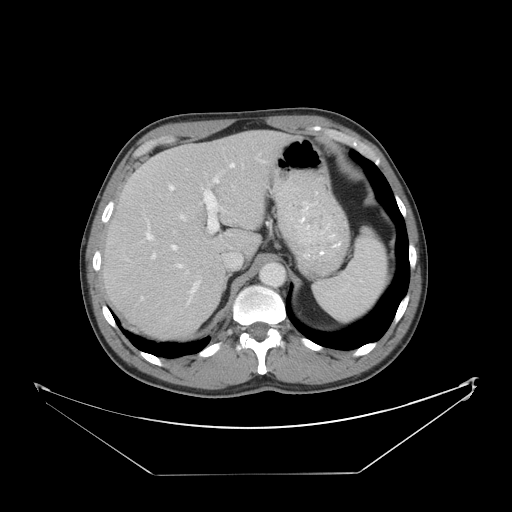 512x512 px | CT | Liver
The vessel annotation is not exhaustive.
[15/16] hepatic vessel: x1=222 y1=209 x2=226 y2=212, x1=168 y1=185 x2=174 y2=190, x1=180 y1=214 x2=185 y2=220, x1=200 y1=188 x2=220 y2=232, x1=186 y1=270 x2=188 y2=273, x1=186 y1=271 x2=201 y2=304, x1=140 y1=296 x2=143 y2=300, x1=222 y1=170 x2=224 y2=171, x1=146 y1=219 x2=153 y2=240, x1=230 y1=163 x2=234 y2=167, x1=151 y1=253 x2=155 y2=258, x1=171 y1=245 x2=177 y2=250, x1=212 y1=175 x2=218 y2=183, x1=176 y1=264 x2=182 y2=267, x1=208 y1=183 x2=210 y2=186